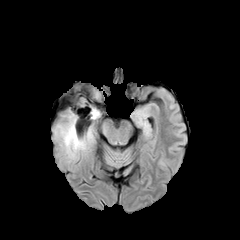
FLAIR MR.
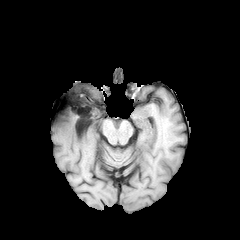
T1-weighted magnetic resonance of the same slice.
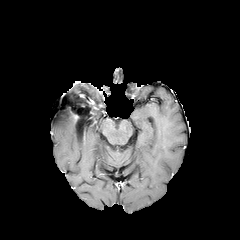
Same slice, post-contrast T1-weighted MRI.
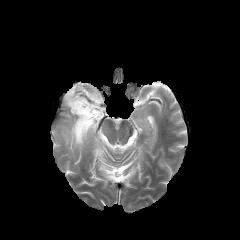
T2-weighted MR image of the same slice.
240x240
<segmentation>
  <non-enhancing_tumor_core>rect(76, 99, 100, 120)</non-enhancing_tumor_core>
  <edema>rect(53, 107, 100, 161); rect(78, 92, 100, 103)</edema>
</segmentation>